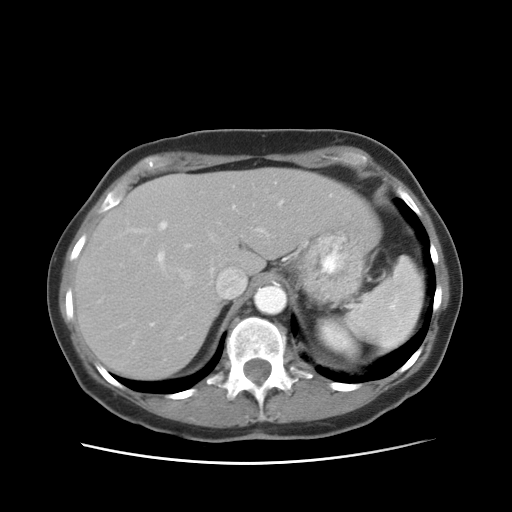 512x512 px, CT image
Spleen = (347,258,424,346).